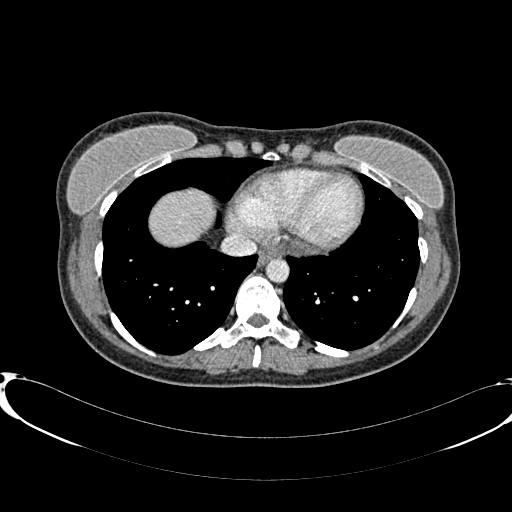

CT | Abdomen | 512x512 px
The liver lies within 150:191:213:245.